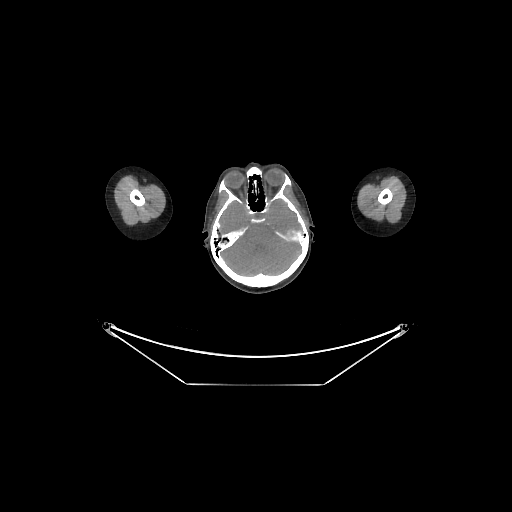
CT, Brain, 512x512
The brain is located at bbox(219, 199, 301, 274).